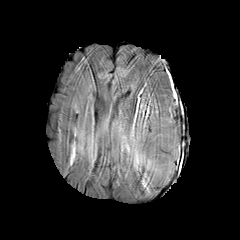
FLAIR MRI.
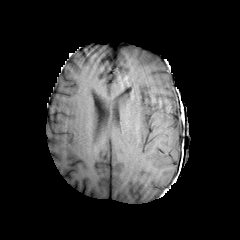
T1-weighted MR image.
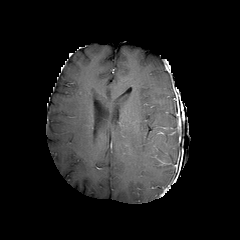
Same slice, post-contrast T1-weighted MR.
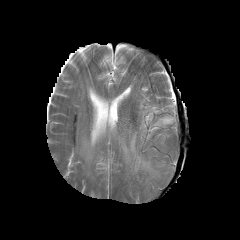
T2-weighted MR image.
240x240
<segmentation>
  <edema>155, 108, 173, 129</edema>
</segmentation>